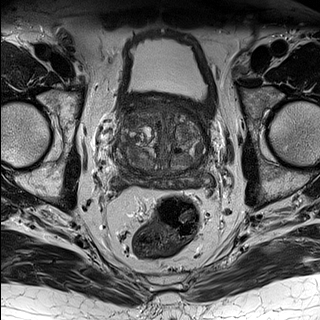
T2-weighted magnetic resonance.
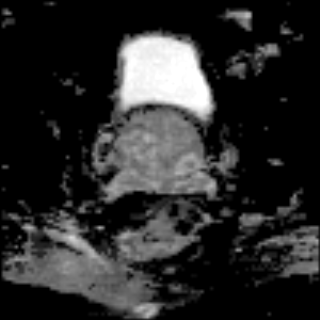
ADC MRI.
Prostate
prostate_transition_zone:
  - (118, 107, 206, 180)
prostate_peripheral_zone:
  - (121, 162, 205, 185)